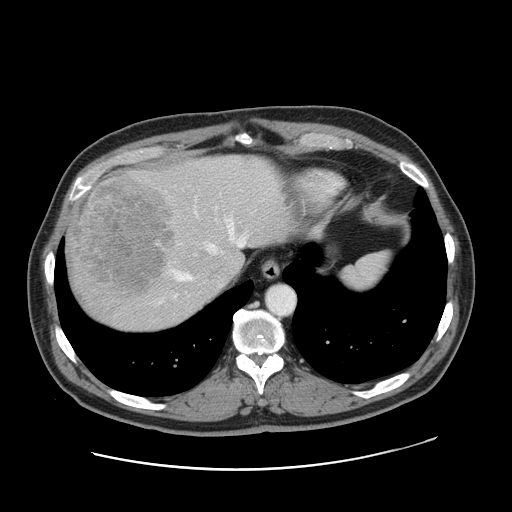 CT slice

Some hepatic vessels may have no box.
{
  "hepatic_vessel": [
    "[x1=207, y1=243, x2=222, y2=253]",
    "[x1=195, y1=210, x2=196, y2=212]",
    "[x1=194, y1=253, x2=195, y2=254]",
    "[x1=237, y1=236, x2=252, y2=249]",
    "[x1=228, y1=218, x2=233, y2=235]",
    "[x1=174, y1=294, x2=176, y2=297]",
    "[x1=156, y1=298, x2=162, y2=303]",
    "[x1=241, y1=257, x2=243, y2=263]"
  ],
  "liver_tumor": [
    "[x1=68, y1=175, x2=175, y2=296]"
  ]
}